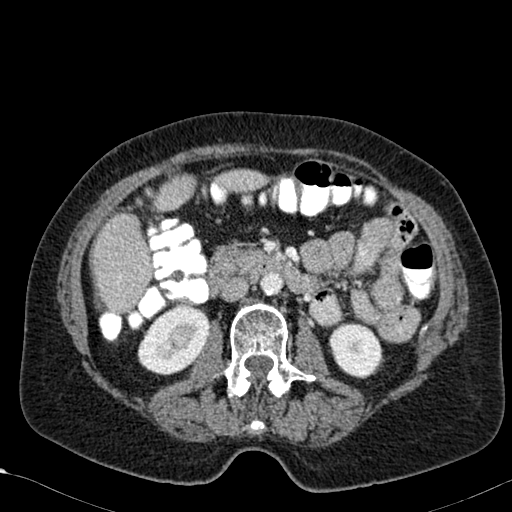
Computed tomography. Image size 512x512. Kidney: bounding box bbox(330, 324, 381, 377); bbox(138, 299, 209, 374).
Liver: bounding box bbox(155, 177, 192, 209); bbox(216, 170, 267, 190); bbox(93, 214, 151, 311).